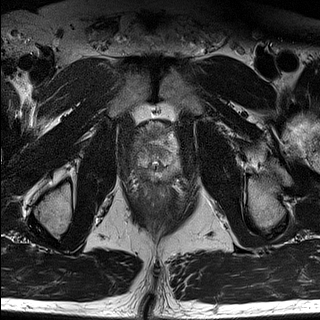
T2-weighted MR image.
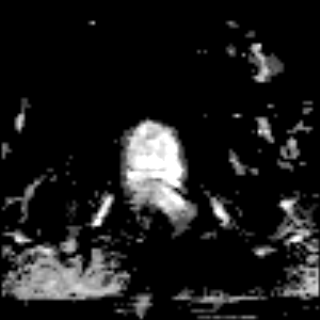
ADC MR image.
Prostate
<segmentation>
  <prostate_transition_zone><box>137,146,174,171</box></prostate_transition_zone>
  <prostate_peripheral_zone><box>137,160,175,177</box></prostate_peripheral_zone>
</segmentation>